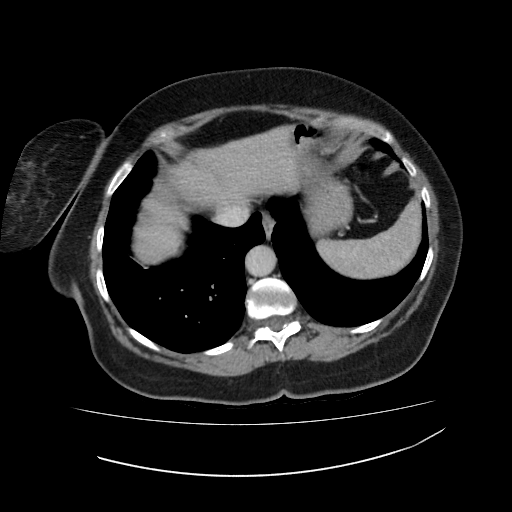
CT image

2 liver regions are bounded by box(168, 128, 296, 219); box(137, 201, 182, 259).